512x512, Slice 53/154, CT slice 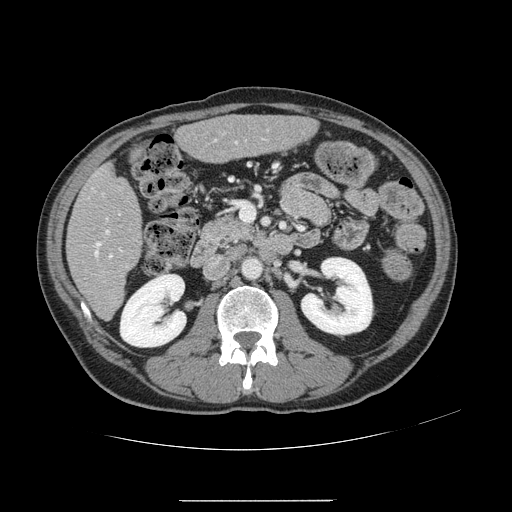
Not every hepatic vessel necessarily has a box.
hepatic_vessel:
  - {"x1": 92, "y1": 188, "x2": 94, "y2": 190}
  - {"x1": 234, "y1": 141, "x2": 236, "y2": 142}
  - {"x1": 96, "y1": 242, "x2": 100, "y2": 247}
  - {"x1": 109, "y1": 255, "x2": 112, "y2": 257}
  - {"x1": 119, "y1": 248, "x2": 121, "y2": 251}
  - {"x1": 95, "y1": 251, "x2": 98, "y2": 256}
  - {"x1": 106, "y1": 231, "x2": 108, "y2": 232}